Slice 54/155
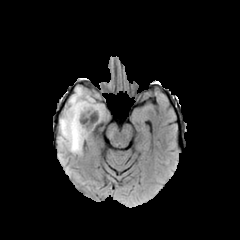
FLAIR MR.
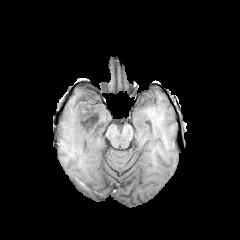
Same slice, T1-weighted MR image.
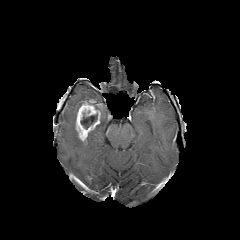
Post-contrast T1-weighted MR.
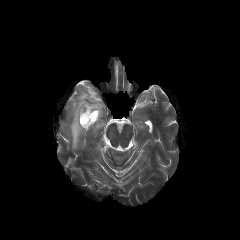
Same slice, T2-weighted MR.
Non-enhancing tumor core — l=80, t=113, r=98, b=129.
Edema — l=58, t=87, r=90, b=153; l=100, t=104, r=105, b=121.
Enhancing tumor — l=75, t=99, r=101, b=140.